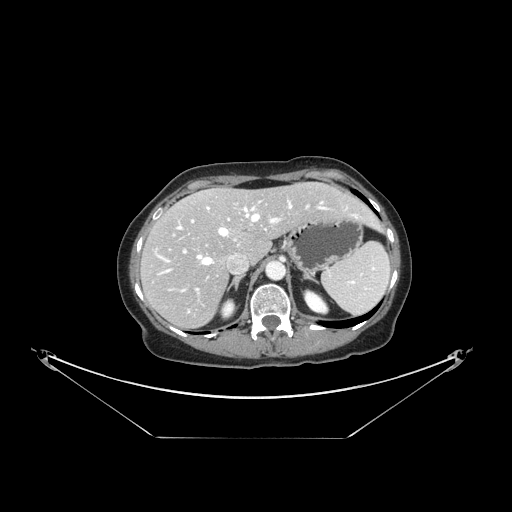

Abdomen. CT scan slice.

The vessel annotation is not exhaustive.
{
  "hepatic_vessel": [
    "272 219 276 221",
    "289 205 290 206",
    "252 215 258 220",
    "219 228 226 234",
    "245 208 248 216"
  ]
}